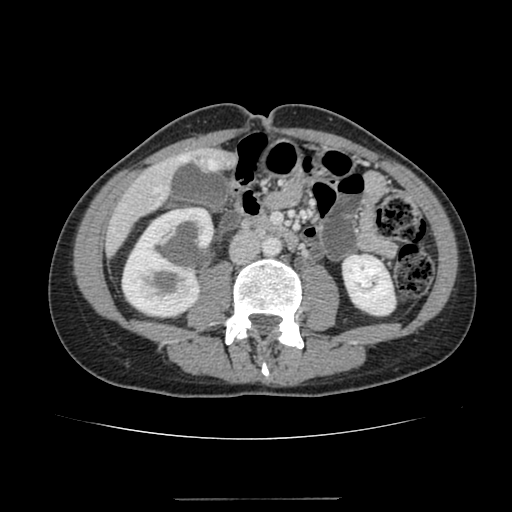 Computed tomography

The liver lies within x1=105, y1=149, x2=236, y2=255. 2 kidney regions are located at x1=122, y1=208, x2=212, y2=315; x1=343, y1=255, x2=394, y2=314.